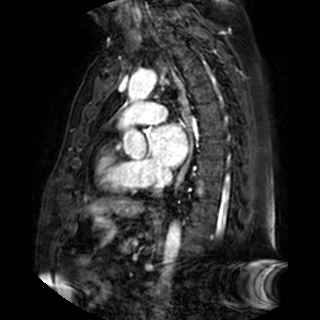 Heart | Magnetic resonance
Segmented structures:
• left atrium: {"x1": 150, "y1": 125, "x2": 186, "y2": 166}